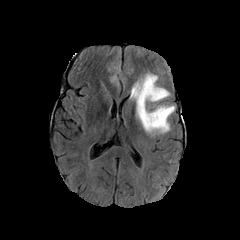
FLAIR MR image.
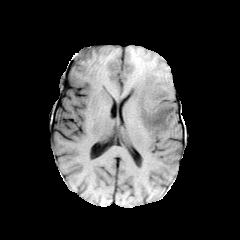
T1-weighted MRI.
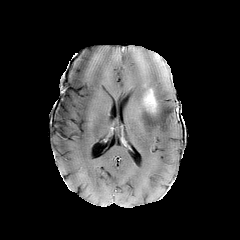
Post-contrast T1-weighted MRI.
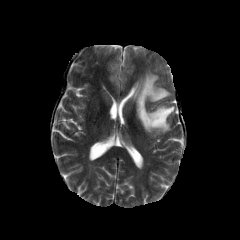
T2-weighted MR image.
240x240 px.
enhancing tumor: {"x1": 147, "y1": 89, "x2": 156, "y2": 112} | edema: {"x1": 129, "y1": 71, "x2": 175, "y2": 135}